CT image. 512x512 px. Slice index 109.
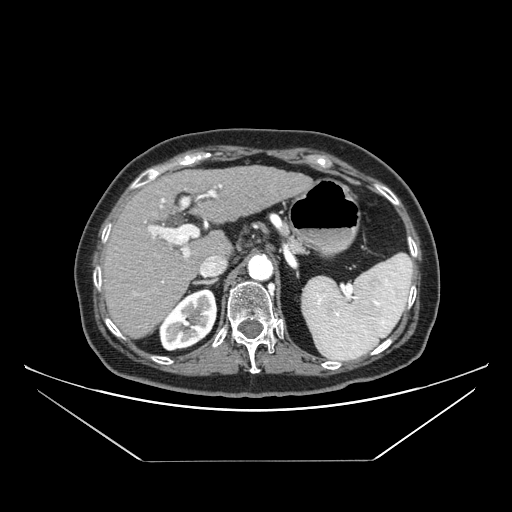

Pancreas = region(280, 221, 309, 255).